Slice 189 of 908 | 512x512 px | Computed tomography | Pelvis

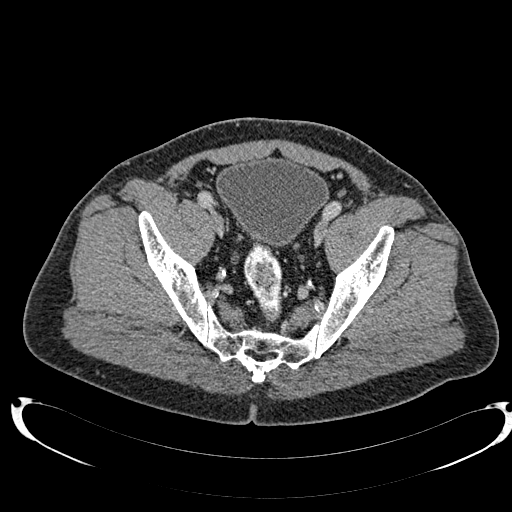

urinary bladder: 218:156:329:247